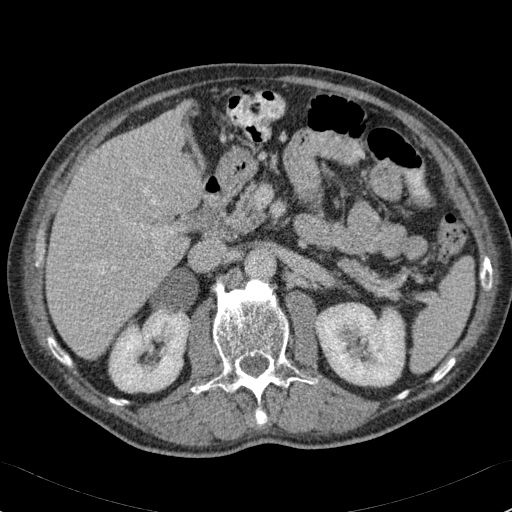

CT scan slice.

liver:
  - [47,113,198,357]
kidney:
  - [315,303,404,386]
  - [109,311,189,391]